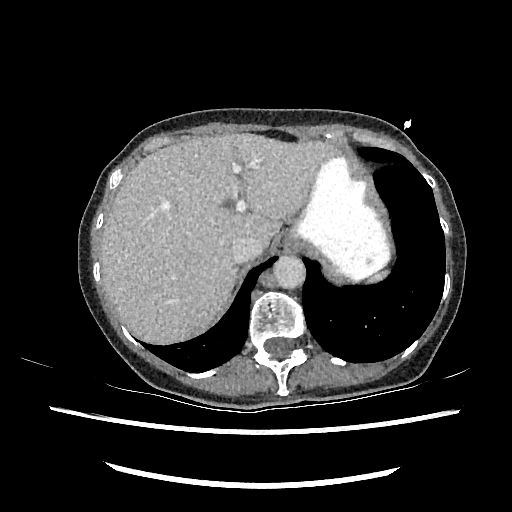

Liver | Image size 512x512 | Computed tomography
{"liver": ["102,133,329,342"]}